Head; 240x240 px
FLAIR magnetic resonance.
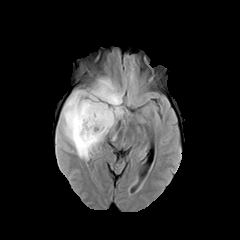
T1-weighted MR.
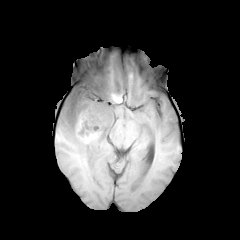
Post-contrast T1-weighted MRI.
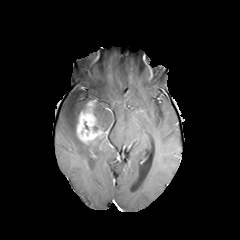
T2-weighted magnetic resonance.
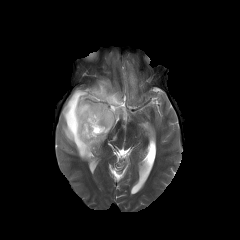
* enhancing tumor: 77 100 104 144
* edema: 55 78 124 160